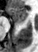
MRI | Hippocampus
* anterior hippocampus: (left=7, top=8, right=28, bottom=23)